512x512. CT slice. Abdomen.

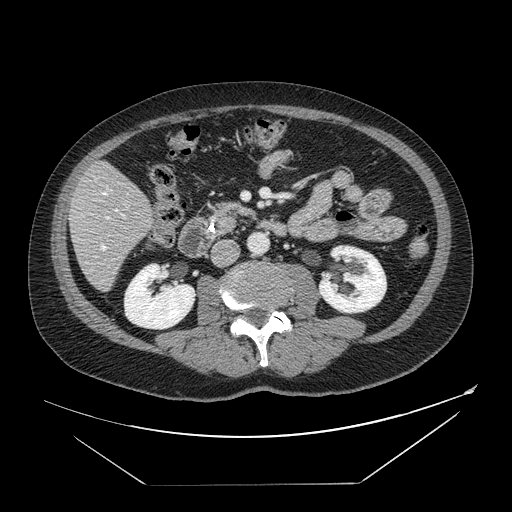 Pancreas at [x1=206, y1=203, x2=254, y2=235].